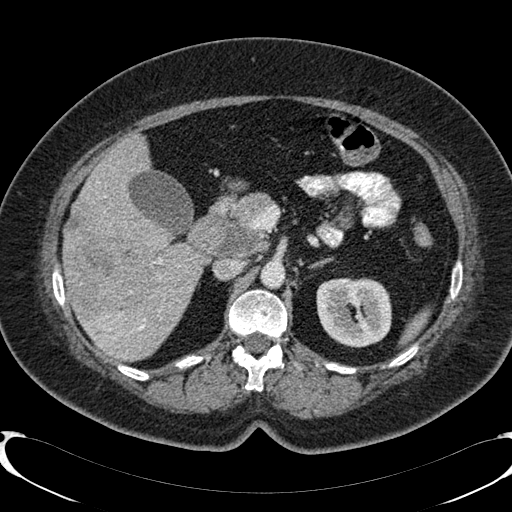

512x512 px, CT slice
Kidney: 317,279,390,346.
Hepatic lesion: 69,207,162,318.
Liver: 64,134,203,361.